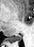
MR
The posterior hippocampus is located at <box>7,35,21,42</box>.